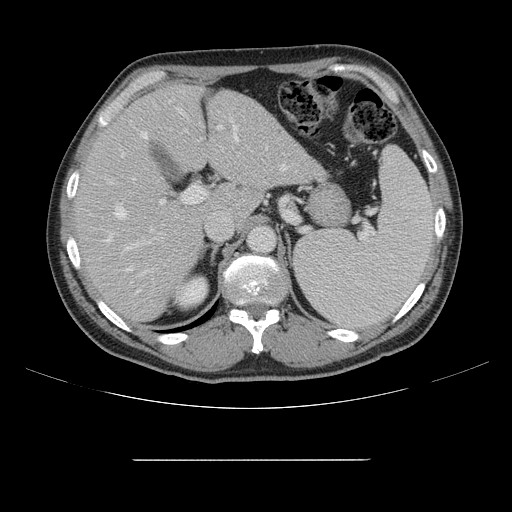 CT.
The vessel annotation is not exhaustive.
* hepatic vessel (largest 15 of 20): x1=212, y1=126, x2=222, y2=129; x1=108, y1=181, x2=113, y2=183; x1=128, y1=267, x2=132, y2=270; x1=178, y1=110, x2=186, y2=115; x1=281, y1=165, x2=286, y2=170; x1=104, y1=231, x2=112, y2=242; x1=150, y1=228, x2=153, y2=231; x1=141, y1=132, x2=147, y2=138; x1=159, y1=199, x2=164, y2=203; x1=135, y1=289, x2=140, y2=293; x1=115, y1=205, x2=126, y2=218; x1=121, y1=241, x2=151, y2=254; x1=181, y1=181, x2=206, y2=206; x1=138, y1=269, x2=151, y2=275; x1=233, y1=125, x2=237, y2=141